Computed tomography. 512x512. Field of view 350x350 mm. 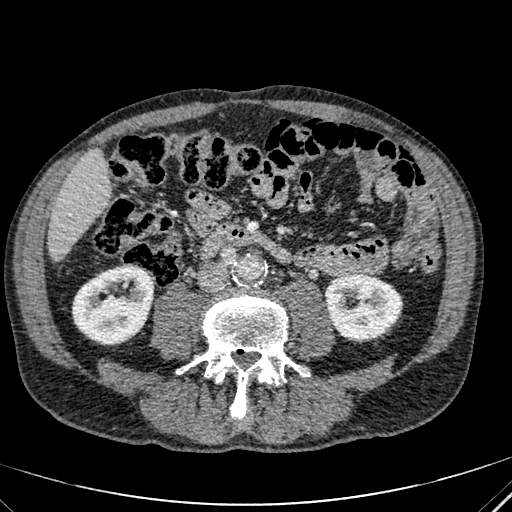
kidney: (left=73, top=267, right=152, bottom=343), (left=326, top=275, right=401, bottom=338) | liver: (left=47, top=149, right=108, bottom=260)